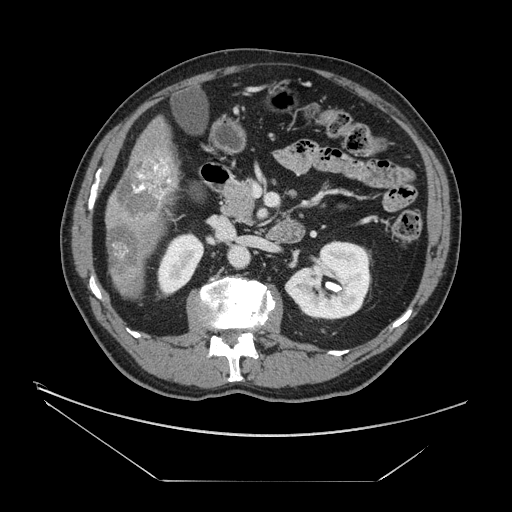 CT scan slice, Abdomen
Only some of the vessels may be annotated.
Liver tumor at 108:225:138:275, 116:159:173:217.